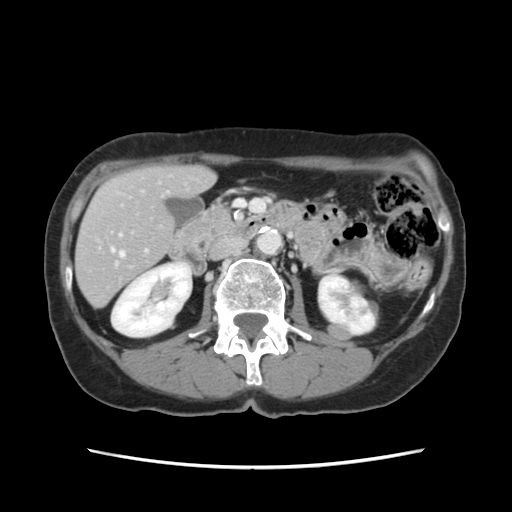

CT
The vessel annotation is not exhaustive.
Hepatic vessel = 111, 248, 114, 251; 120, 252, 123, 256; 119, 234, 121, 236; 145, 250, 146, 252.